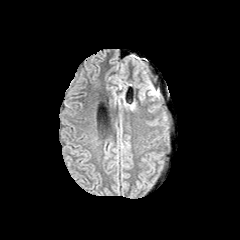
FLAIR MRI.
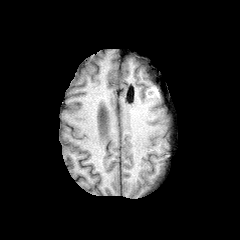
T1-weighted MRI of the same slice.
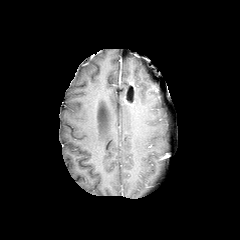
Post-contrast T1-weighted MR image.
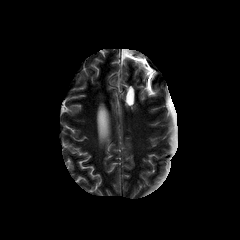
Same slice, T2-weighted magnetic resonance.
Head
{
  "edema": [
    "bbox(140, 87, 145, 100)"
  ]
}